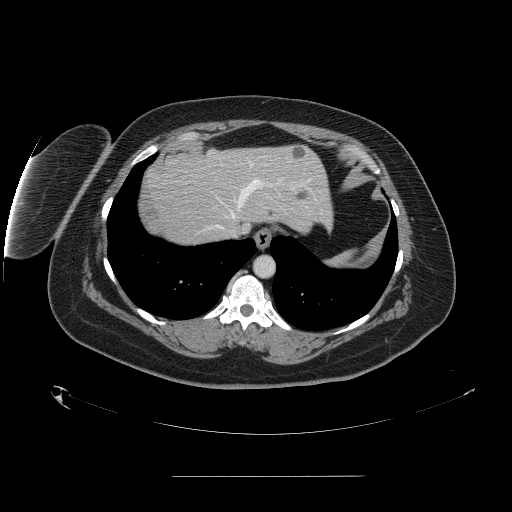

512x512 | CT slice
Spleen at [x1=327, y1=252, x2=353, y2=268].